CT; Slice 135/164; Liver; Image size 512x512; Field of view 404 mm wide, 1.50 mm slice spacing

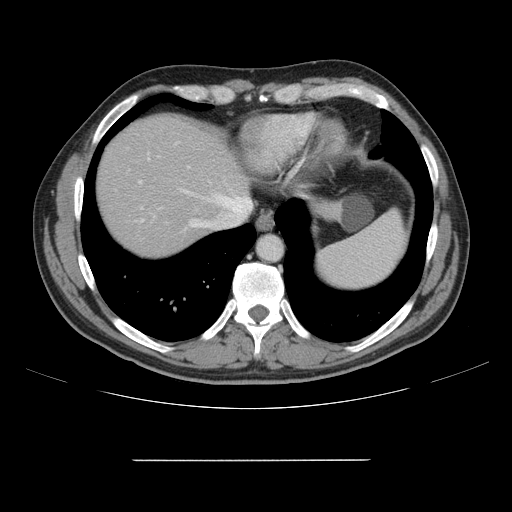
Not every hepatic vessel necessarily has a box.
Hepatic vessel = 141 219 143 221, 180 189 190 193, 188 219 208 226, 148 157 149 160, 139 181 141 182, 207 194 237 205, 175 142 178 144.